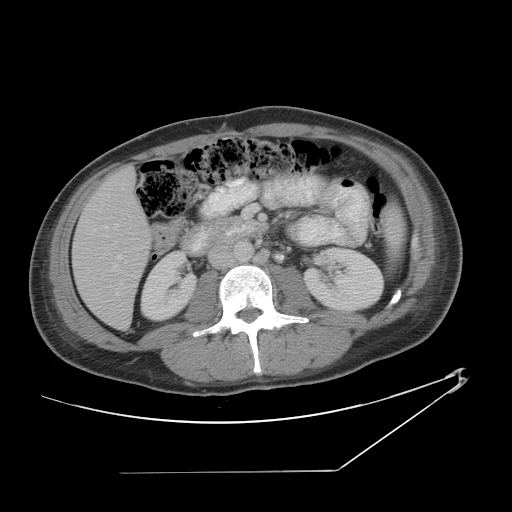 CT slice

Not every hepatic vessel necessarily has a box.
Hepatic vessel = (left=118, top=255, right=121, bottom=258), (left=115, top=225, right=117, bottom=229), (left=112, top=263, right=117, bottom=271), (left=115, top=242, right=116, bottom=244), (left=105, top=226, right=107, bottom=227).